Slice 75/155, Head
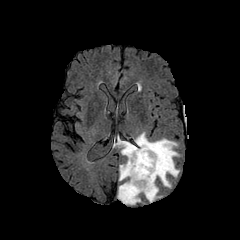
FLAIR MR image.
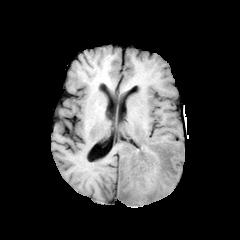
T1-weighted MR image.
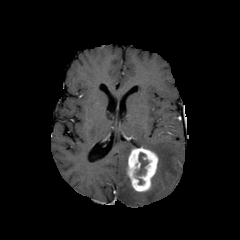
Post-contrast T1-weighted MRI of the same slice.
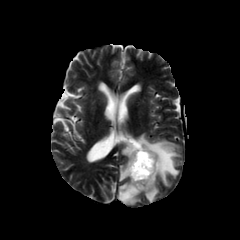
T2-weighted MRI.
Annotated regions:
• enhancing tumor: bbox=[126, 146, 159, 192]
• non-enhancing tumor core: bbox=[139, 153, 146, 173]
• edema: bbox=[117, 180, 141, 205]; bbox=[118, 162, 127, 181]; bbox=[112, 135, 133, 157]; bbox=[134, 132, 180, 202]